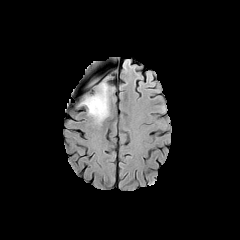
FLAIR MRI.
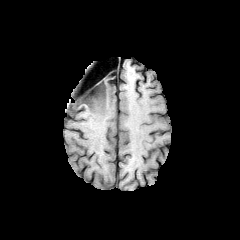
T1-weighted MR.
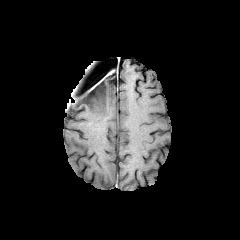
Post-contrast T1-weighted MR image.
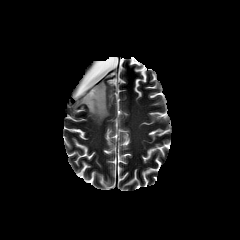
Same slice, T2-weighted MR.
Image size 240x240
<segmentation>
  <edema>80:82:112:124</edema>
  <non-enhancing_tumor_core>82:82:103:101</non-enhancing_tumor_core>
</segmentation>